CT scan slice

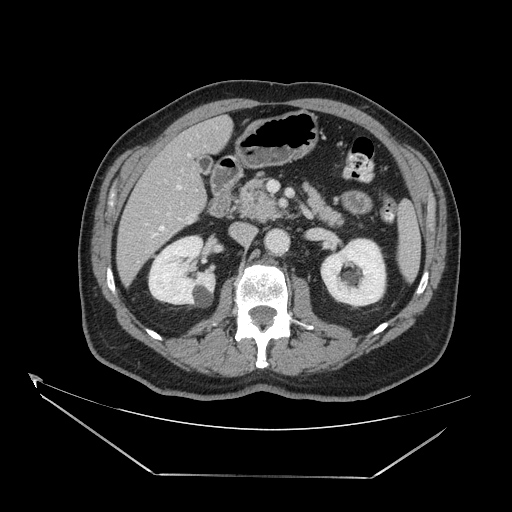 <segmentation>
  <pancreas>236:176:276:219, 303:183:346:225</pancreas>
</segmentation>